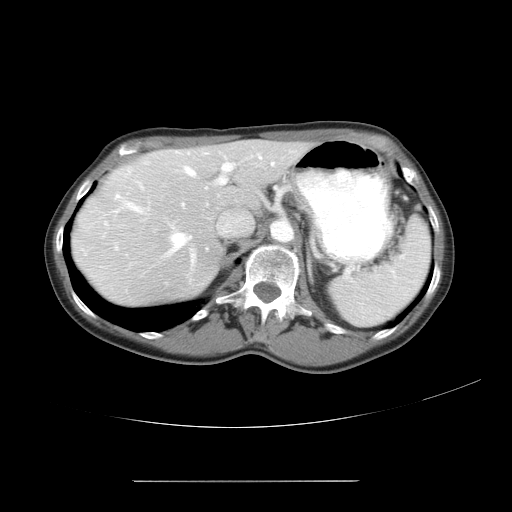

512x512 px. Abdomen. CT scan slice.
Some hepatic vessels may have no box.
hepatic_vessel:
  - 104:222:107:224
  - 216:162:233:184
  - 115:194:118:197
  - 165:232:190:255
  - 203:152:205:153
  - 271:162:273:165
  - 181:203:183:206
  - 144:161:147:163
  - 256:153:260:157
  - 136:181:141:187
  - 190:249:194:263
  - 114:201:143:212
  - 184:166:194:175